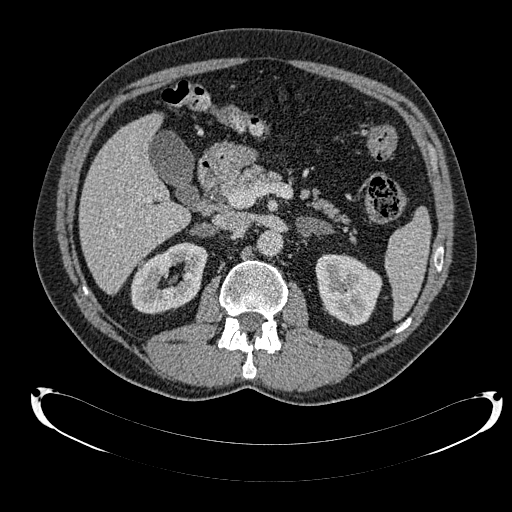

Computed tomography
Segmented structures:
• kidney: [x1=316, y1=255, x2=381, y2=324], [x1=131, y1=243, x2=207, y2=313]
• liver: [x1=79, y1=114, x2=190, y2=294]